CT slice | Abdomen
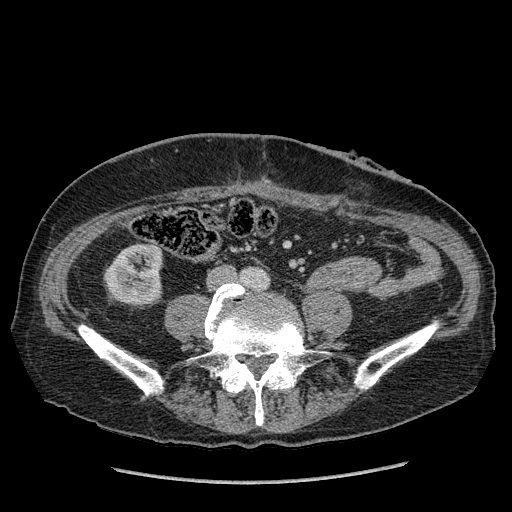
* kidney: x1=105 y1=245 x2=161 y2=303